Slice 62/88; CT image

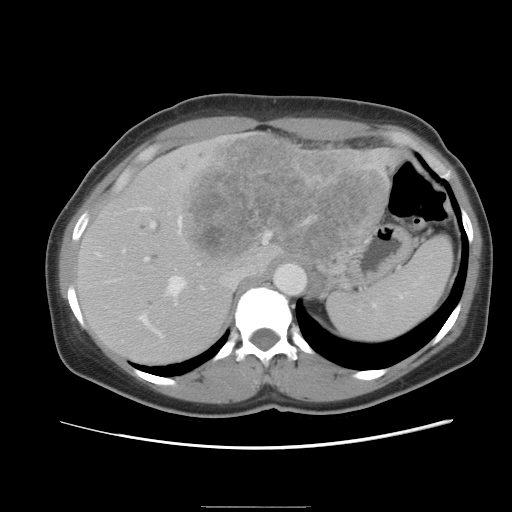 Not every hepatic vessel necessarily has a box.
The liver tumor is located at x1=178, y1=135, x2=386, y2=259. 11 hepatic vessel regions are located at x1=150, y1=222, x2=153, y2=226; x1=144, y1=256, x2=148, y2=259; x1=166, y1=276, x2=184, y2=296; x1=200, y1=286, x2=203, y2=287; x1=219, y1=250, x2=262, y2=290; x1=158, y1=332, x2=161, y2=335; x1=141, y1=207, x2=150, y2=209; x1=174, y1=300, x2=175, y2=303; x1=177, y1=229, x2=179, y2=232; x1=139, y1=313, x2=147, y2=323; x1=96, y1=253, x2=99, y2=254.